512x512; CT scan slice; Abdomen

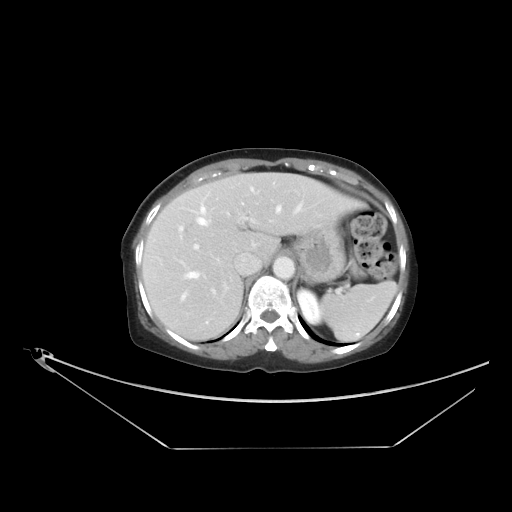

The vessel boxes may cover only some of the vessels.
<segmentation>
  <hepatic_vessel>(x1=192, y1=242, x2=199, y2=249), (x1=199, y1=219, x2=205, y2=222), (x1=276, y1=205, x2=280, y2=213), (x1=187, y1=272, x2=198, y2=276), (x1=293, y1=212, x2=296, y2=213)</hepatic_vessel>
</segmentation>